CT 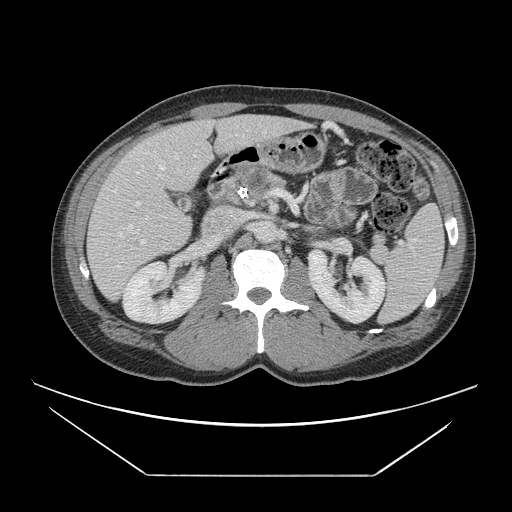 {
  "pancreatic_tumor": [
    "x1=243, y1=168, x2=267, y2=190"
  ],
  "pancreas": [
    "x1=225, y1=167, x2=285, y2=205"
  ]
}